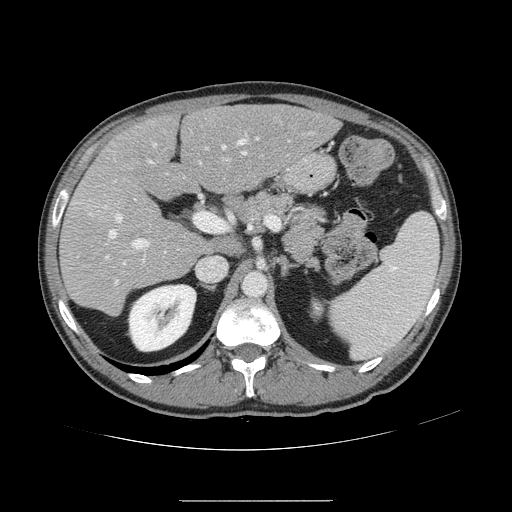
CT, Liver
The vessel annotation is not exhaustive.
{
  "partial": true,
  "hepatic_vessel": {
    "n_total": 16,
    "boxes": [
      "[222,145,225,148]",
      "[115,280,118,284]",
      "[115,213,122,221]",
      "[195,212,204,229]",
      "[133,239,149,248]",
      "[109,230,116,237]",
      "[243,151,245,154]",
      "[152,142,156,146]",
      "[288,140,289,141]",
      "[106,256,108,258]",
      "[147,160,152,163]",
      "[238,134,246,144]",
      "[206,148,207,149]",
      "[256,137,258,139]",
      "[199,161,200,163]"
    ]
  }
}